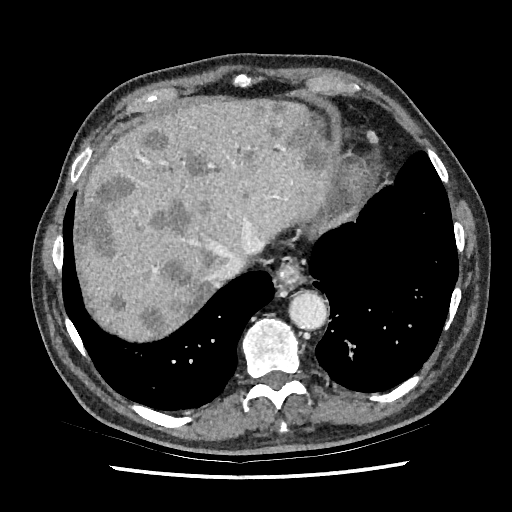 Image size 512x512, CT scan slice

{"liver_lesion": ["254, 103, 263, 114", "270, 127, 279, 136", "133, 220, 144, 234", "236, 147, 257, 168", "111, 295, 126, 310", "186, 150, 220, 177", "286, 120, 329, 169", "272, 103, 286, 114", "148, 199, 194, 237", "157, 260, 212, 316", "200, 249, 224, 266", "141, 306, 168, 336", "142, 130, 166, 151", "77, 174, 136, 257"], "liver": ["74, 101, 330, 341"]}